CT scan slice, Slice index 574 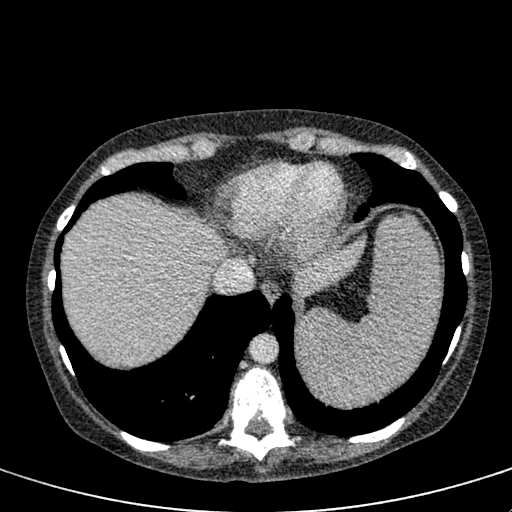
Liver lesion at [x1=192, y1=233, x2=209, y2=247].
Liver at [x1=62, y1=198, x2=224, y2=366], [x1=295, y1=240, x2=364, y2=293].